Brain; Image size 240x240
FLAIR MR image.
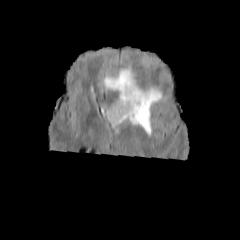
T1-weighted MRI.
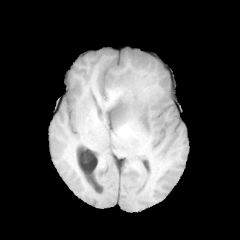
Post-contrast T1-weighted MR.
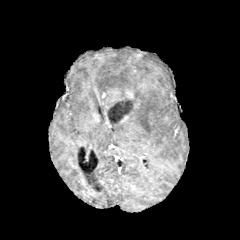
T2-weighted MR image.
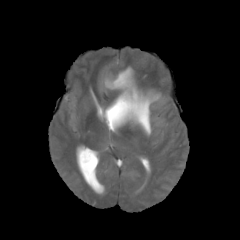
The non-enhancing tumor core is bounded by 108:99:135:124. The enhancing tumor is located at 125:89:134:99. The edema is located at 104:66:161:133.